FLAIR MR image.
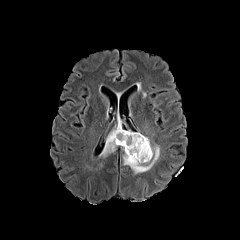
T1-weighted MR.
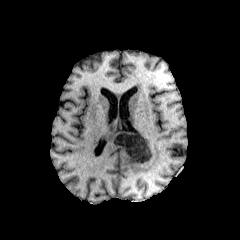
Post-contrast T1-weighted MR image.
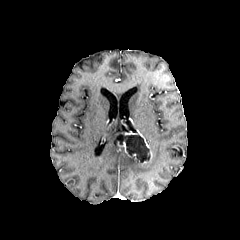
T2-weighted MR image.
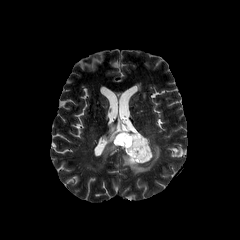
The enhancing tumor appears at {"x1": 125, "y1": 132, "x2": 149, "y2": 148}. The non-enhancing tumor core is bounded by {"x1": 114, "y1": 131, "x2": 150, "y2": 163}. 2 edema regions are bounded by {"x1": 122, "y1": 136, "x2": 160, "y2": 174}, {"x1": 99, "y1": 124, "x2": 118, "y2": 157}.